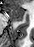 MR image.
anterior_hippocampus:
  - [x1=7, y1=7, x2=24, y2=21]